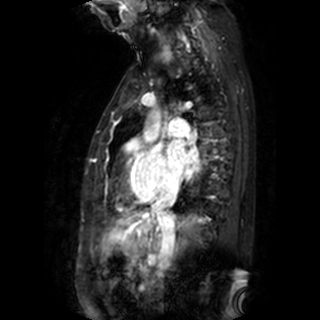
Cardiac; MR image

Segmented structures:
* left atrium: <box>166,140,197,174</box>